Abdomen, 512x512, CT 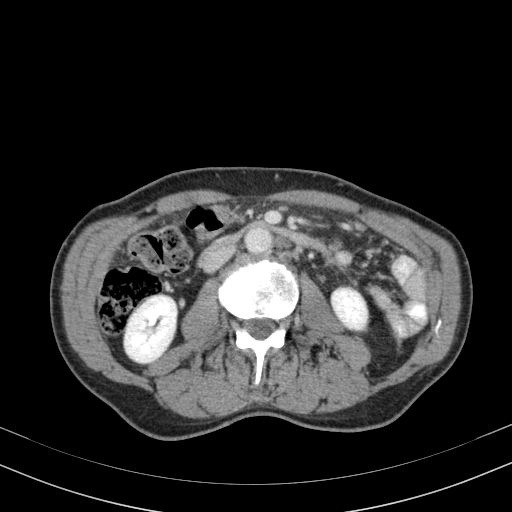 {
  "kidney": [
    "[124, 296, 176, 362]",
    "[332, 288, 366, 329]"
  ]
}